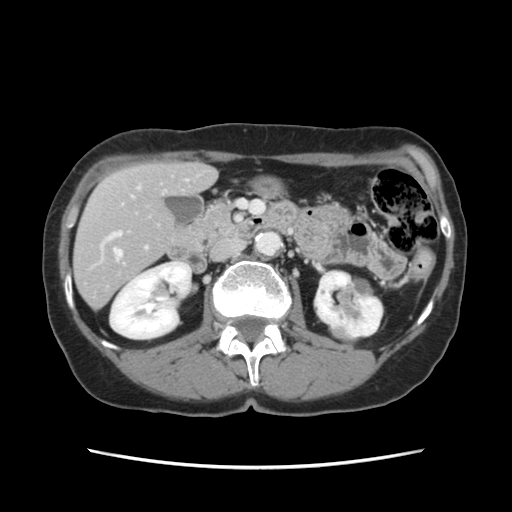 CT scan slice | Liver
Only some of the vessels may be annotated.
<segmentation>
  <hepatic_vessel>114, 249, 121, 259; 101, 242, 103, 248; 138, 187, 139, 189; 105, 232, 121, 241</hepatic_vessel>
</segmentation>